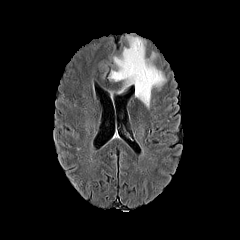
FLAIR MRI.
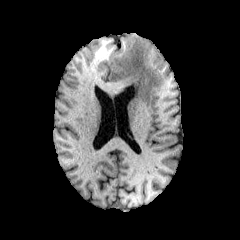
T1-weighted MR of the same slice.
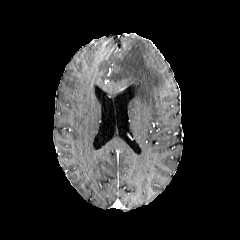
Post-contrast T1-weighted MR image of the same slice.
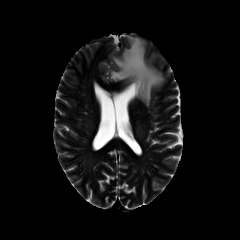
T2-weighted MR.
Segmented structures:
• edema: 104 35 164 106